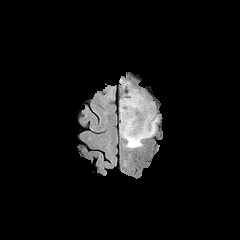
FLAIR MR image.
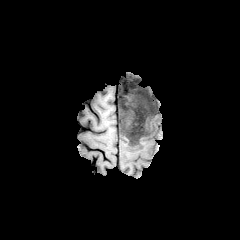
T1-weighted MR image.
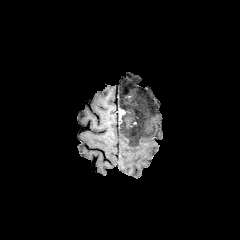
Post-contrast T1-weighted MRI.
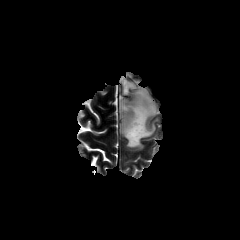
T2-weighted MR image.
Head.
non-enhancing tumor core: [127,84,143,94], [120,95,154,147] | enhancing tumor: [120,108,127,122] | edema: [119,124,135,151], [138,114,159,150], [119,87,147,108], [148,98,155,113], [146,117,152,130]